Slice 36 of 97, CT image

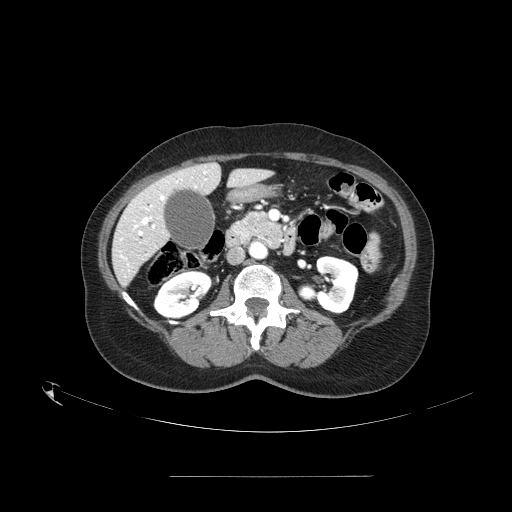 The pancreas is at [234,213,282,247].